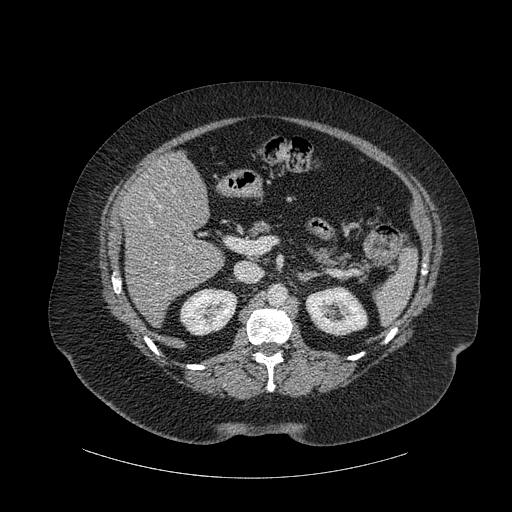
512x512, Computed tomography
Kidney at <bbox>306, 287, 366, 334</bbox>, <bbox>181, 289, 236, 334</bbox>.
Liver at <bbox>122, 151, 225, 327</bbox>.
Bone at <bbox>348, 352, 363, 360</bbox>, <bbox>253, 353, 282, 391</bbox>, <bbox>112, 277, 120, 293</bbox>, <bbox>187, 364, 204, 369</bbox>, <bbox>247, 309, 292, 344</bbox>, <bbox>144, 336, 158, 354</bbox>, <bbox>385, 328, 397, 342</bbox>.